Slice 58 of 155
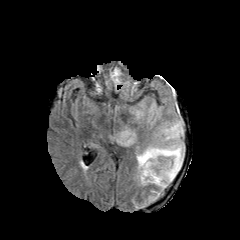
FLAIR MR image.
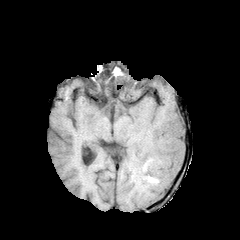
Same slice, T1-weighted MRI.
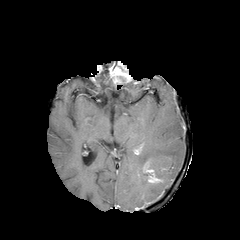
Post-contrast T1-weighted magnetic resonance of the same slice.
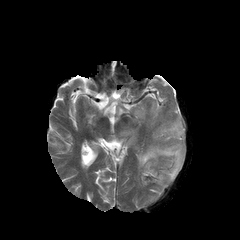
Same slice, T2-weighted MR image.
<segmentation>
  <non-enhancing_tumor_core>bbox(111, 66, 119, 82); bbox(144, 167, 162, 182)</non-enhancing_tumor_core>
  <edema>bbox(165, 120, 182, 139); bbox(137, 142, 185, 190); bbox(139, 170, 150, 185)</edema>
</segmentation>